FLAIR MR.
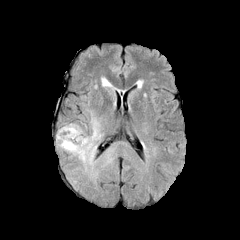
T1-weighted MR.
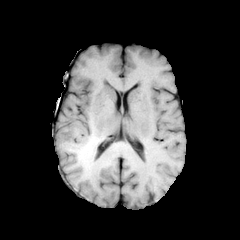
Post-contrast T1-weighted MR.
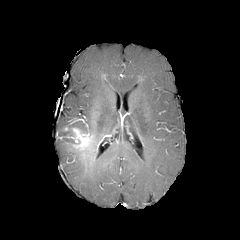
T2-weighted MR image.
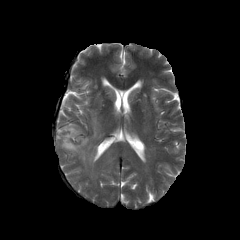
Head
{"non-enhancing_tumor_core": ["bbox=[57, 123, 79, 146]", "bbox=[80, 136, 96, 163]"], "edema": ["bbox=[72, 115, 103, 146]", "bbox=[101, 77, 115, 95]", "bbox=[58, 139, 98, 177]"], "enhancing_tumor": ["bbox=[67, 127, 88, 149]"]}